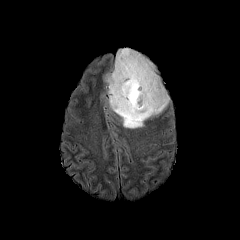
FLAIR magnetic resonance.
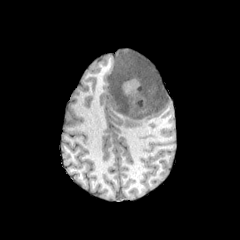
Same slice, T1-weighted MR.
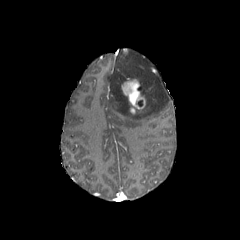
Post-contrast T1-weighted MRI.
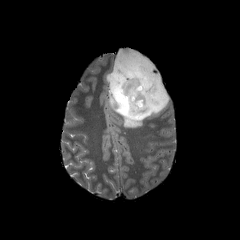
T2-weighted magnetic resonance.
<segmentation>
  <edema>{"x1": 108, "y1": 49, "x2": 169, "y2": 128}</edema>
  <enhancing_tumor>{"x1": 121, "y1": 77, "x2": 146, "y2": 114}</enhancing_tumor>
  <non-enhancing_tumor_core>{"x1": 132, "y1": 74, "x2": 145, "y2": 91}</non-enhancing_tumor_core>
</segmentation>